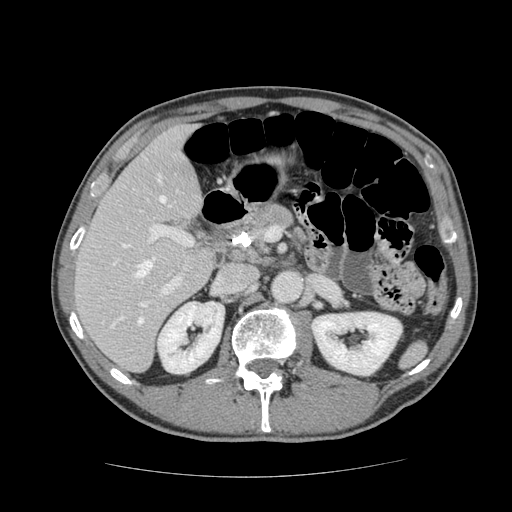 CT.

Pancreatic tumor: bounding box (left=255, top=212, right=271, bottom=228).
Pancreas: bounding box (left=238, top=203, right=310, bottom=255).